CT. Slice 23 of 455. Field of view 335 mm wide, 1.00 mm slice spacing.
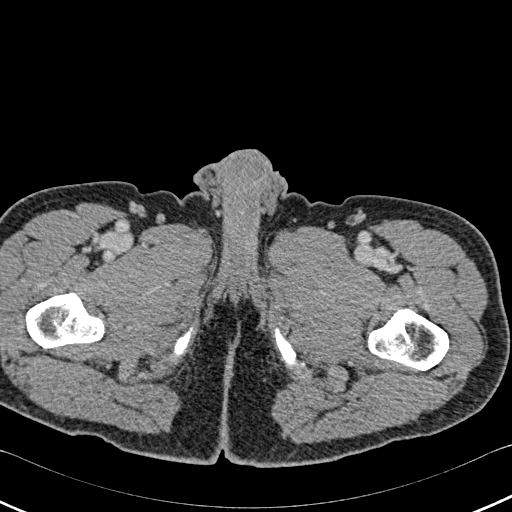
Annotated regions:
- bone: (275,328,297,366), (174,327,192,356), (26,293,103,347), (368,309,448,370)